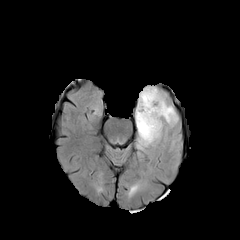
FLAIR magnetic resonance.
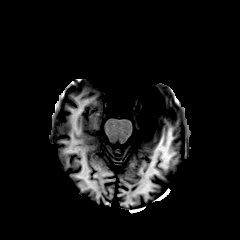
Same slice, T1-weighted magnetic resonance.
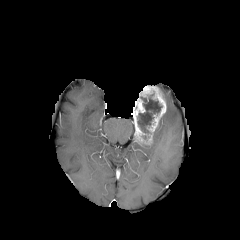
Post-contrast T1-weighted magnetic resonance.
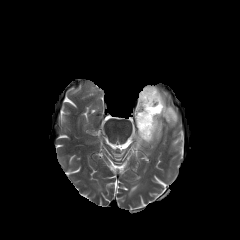
Same slice, T2-weighted MR.
Brain
non-enhancing tumor core: 137:97:161:133 | enhancing tumor: 135:85:166:142 | edema: 152:120:163:143, 136:141:148:148, 162:99:178:126